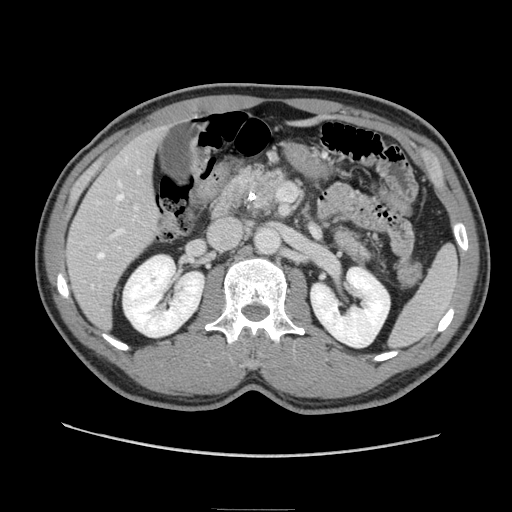

CT slice
• pancreas: <bbox>243, 168, 290, 211</bbox>, <bbox>328, 223, 374, 266</bbox>
• pancreatic tumor: <bbox>252, 177, 278, 201</bbox>